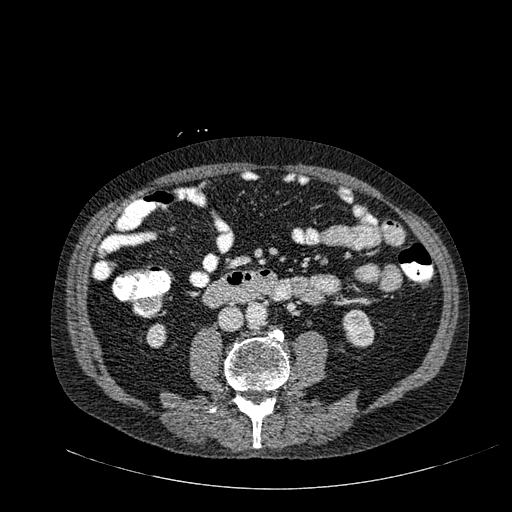
Abdomen | CT scan slice

{
  "kidney": [
    "[343, 309, 374, 346]",
    "[146, 323, 166, 348]"
  ]
}